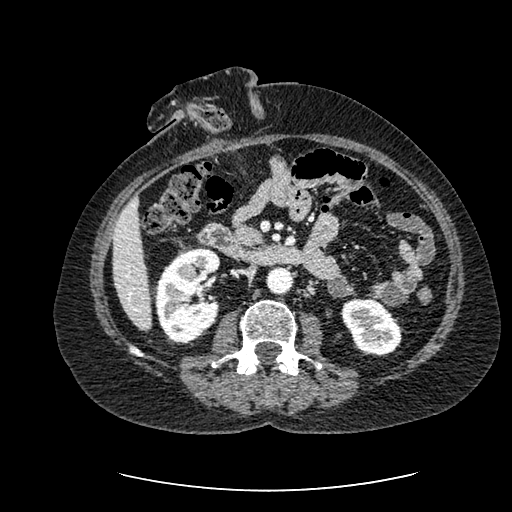
Computed tomography; 512x512

Kidney at (left=156, top=249, right=219, bottom=342), (left=342, top=299, right=400, bottom=354).
Liver at (left=113, top=196, right=151, bottom=329).